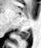
Hippocampus; Magnetic resonance; 41x48 px

{
  "posterior_hippocampus": [
    "(x1=17, y1=31, x2=30, y2=39)"
  ]
}